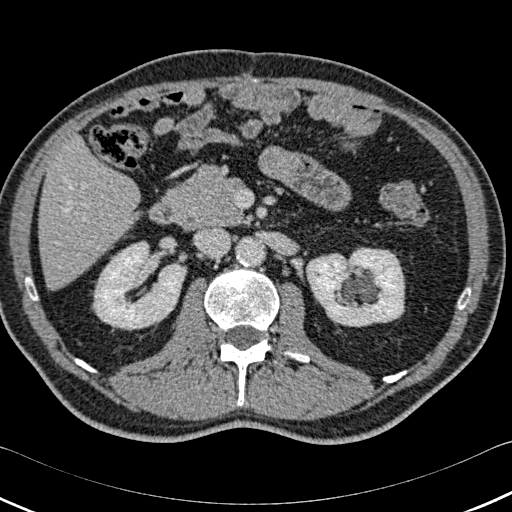
Computed tomography
Kidney at l=307, t=249, r=403, b=325; l=94, t=242, r=185, b=328.
Bone at l=458, t=289, r=470, b=308; l=220, t=339, r=270, b=405; l=204, t=269, r=279, b=330; l=26, t=278, r=37, b=299; l=284, t=352, r=309, b=362; l=383, t=371, r=405, b=382; l=75, t=359, r=95, b=371.
Liver at l=39, t=139, r=139, b=289.